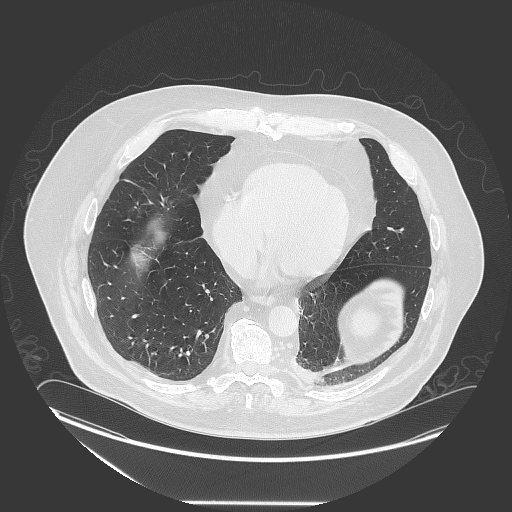

Computed tomography
{"lung_tumor": ["box=[293, 351, 352, 386]"]}